Image width 410 mm, Image size 512x512, CT slice, Slice index 31
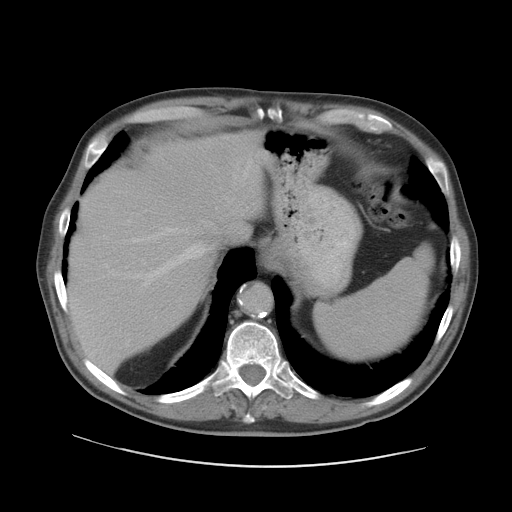
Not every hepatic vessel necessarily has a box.
liver tumor: box(194, 146, 251, 180) | hepatic vessel: box(201, 219, 212, 227); box(179, 228, 187, 231); box(128, 220, 130, 223); box(123, 242, 207, 285); box(107, 270, 116, 276); box(132, 213, 137, 215); box(132, 238, 146, 241); box(127, 334, 129, 345); box(226, 197, 230, 205); box(141, 259, 145, 264); box(167, 228, 175, 231); box(150, 232, 165, 238)